512x512. Image width 351 mm. CT.
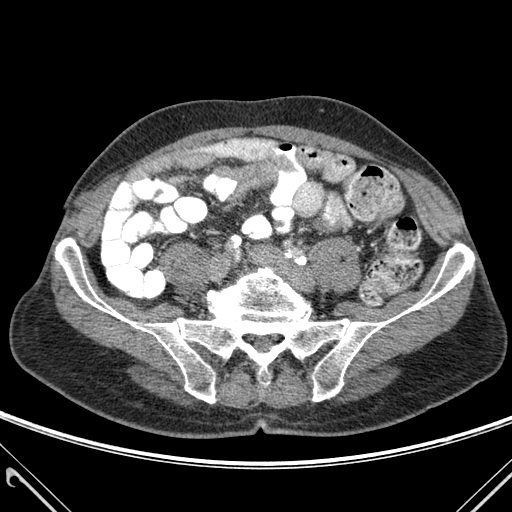
Annotated regions:
- bone: l=55, t=238, r=474, b=403